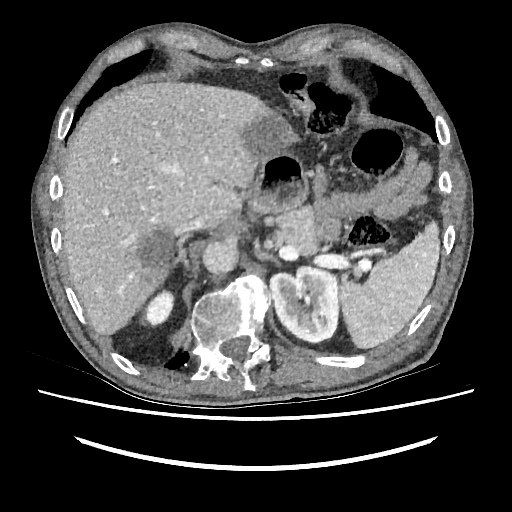
CT

Hepatic lesion = (130,226,173,287), (242,114,291,159).
Liver = (62,82,279,333), (279,127,297,151).
Kidney = (147,293,172,324), (270,267,339,342).